Abdomen; CT 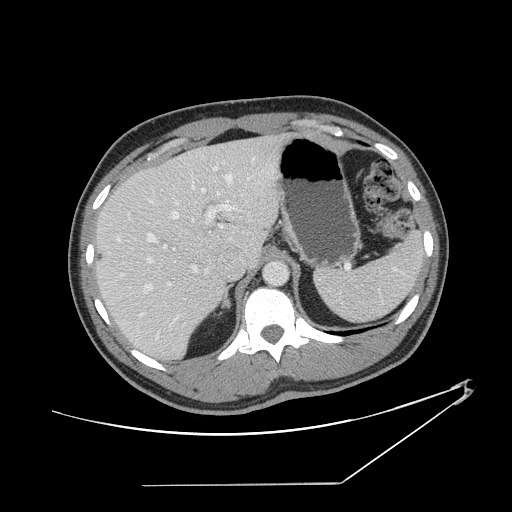
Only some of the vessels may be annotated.
[15/24] hepatic vessel: region(220, 200, 237, 210); region(148, 199, 153, 202); region(174, 315, 178, 320); region(172, 212, 178, 218); region(191, 265, 196, 271); region(192, 182, 194, 189); region(147, 233, 155, 241); region(219, 224, 224, 227); region(147, 258, 152, 261); region(145, 284, 152, 290); region(214, 164, 217, 170); region(208, 208, 215, 217); region(175, 201, 178, 204); region(223, 175, 231, 182); region(201, 188, 204, 192)